FLAIR magnetic resonance.
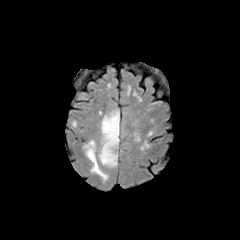
T1-weighted MR image.
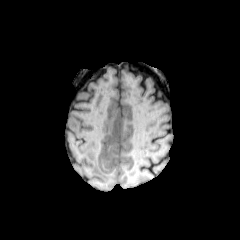
Post-contrast T1-weighted MRI.
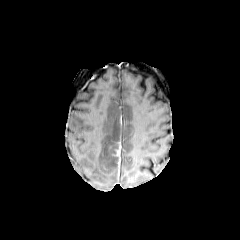
T2-weighted magnetic resonance.
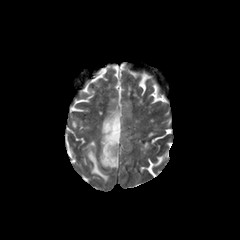
Image size 240x240 | Head
The enhancing tumor appears at 116:143:121:168. The non-enhancing tumor core is bounded by 109:142:118:166. The edema is at 83:108:120:182.